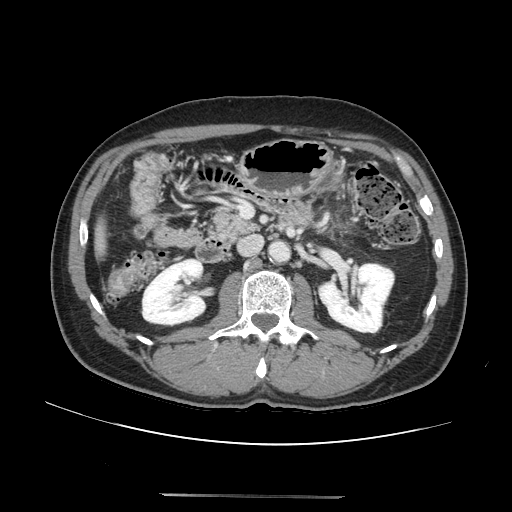
Abdomen; 512x512 px; CT image
Findings:
• pancreas: bbox(208, 203, 257, 244)